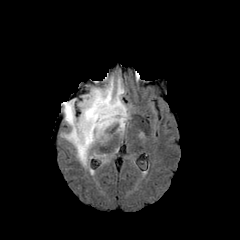
FLAIR MRI.
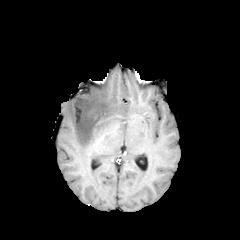
T1-weighted MR image.
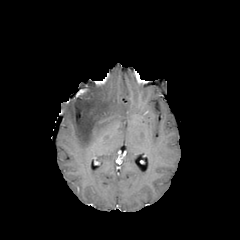
Post-contrast T1-weighted MR.
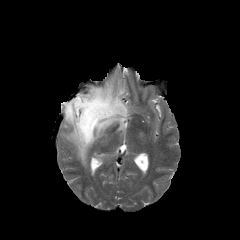
T2-weighted MRI.
Findings:
* non-enhancing tumor core: (66, 95, 110, 139)
* edema: (62, 78, 129, 165)